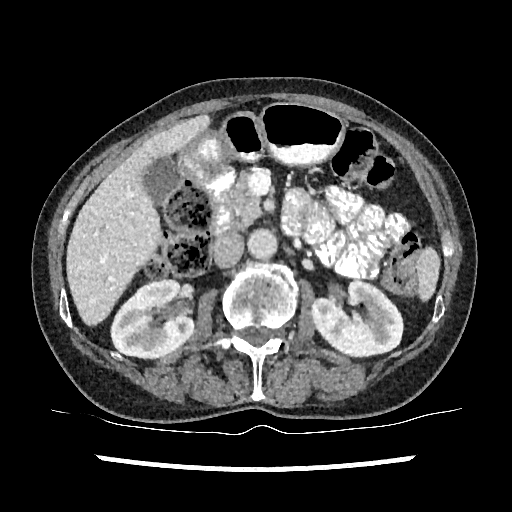 Abdomen; Computed tomography
Segmented structures:
- kidney: 312,281,402,355; 112,277,193,357
- liver: 67,115,209,324